Image size 240x240, Head
FLAIR MR image.
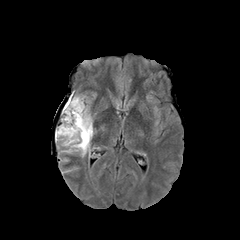
T1-weighted MR.
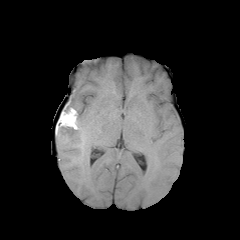
Post-contrast T1-weighted MR.
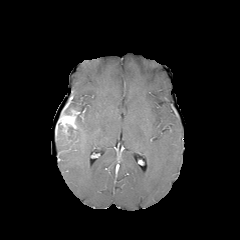
T2-weighted MRI.
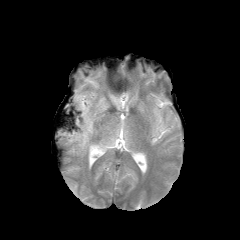
Edema at left=55, top=91, right=98, bottom=158.
Non-enhancing tumor core at left=57, top=124, right=74, bottom=137; left=58, top=102, right=69, bottom=122.
Enhancing tumor at left=62, top=110, right=75, bottom=128.